MR image | Image size 36x53
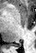 The posterior hippocampus lies within x1=13 y1=44 x2=21 y2=47.